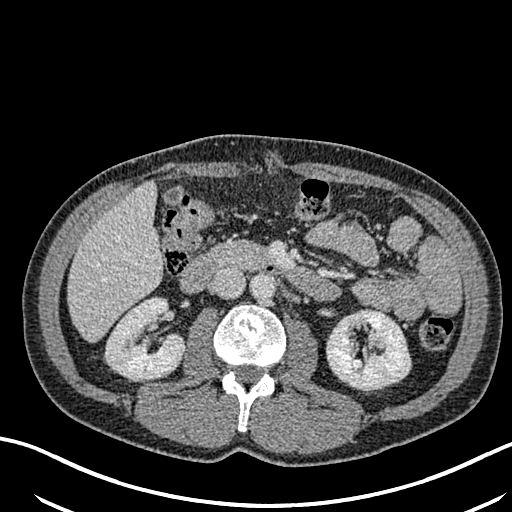
Liver | CT image
Liver — (x1=68, y1=182, x2=161, y2=340).
Focal liver lesion — (x1=77, y1=323, x2=92, y2=336).
Kidney — (x1=327, y1=311, x2=410, y2=388), (x1=105, y1=298, x2=184, y2=379).